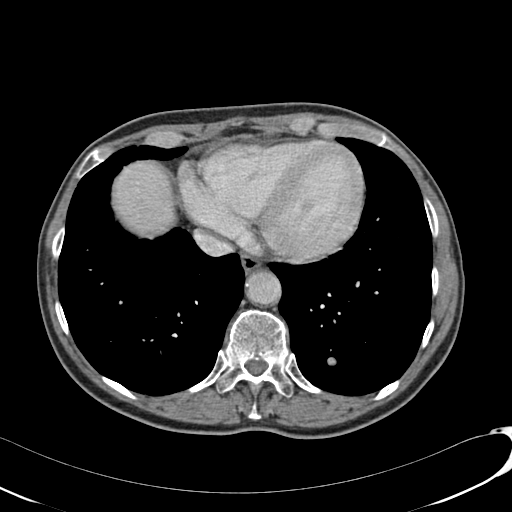 CT.

<segmentation>
  <liver>114:162:173:233</liver>
</segmentation>